240x240 px. Image width 240 mm. Brain.
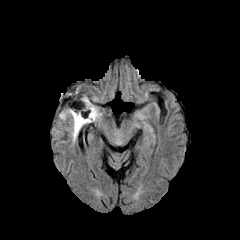
FLAIR magnetic resonance.
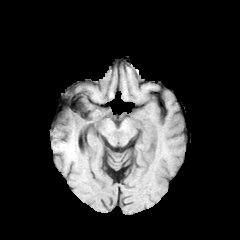
T1-weighted MRI.
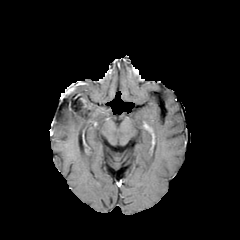
Same slice, post-contrast T1-weighted MR image.
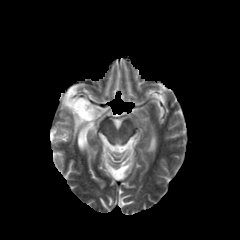
T2-weighted MR image.
Non-enhancing tumor core: bounding box l=64, t=95, r=82, b=113; l=82, t=98, r=93, b=110.
Edema: bounding box l=59, t=102, r=101, b=141.